FLAIR MR image.
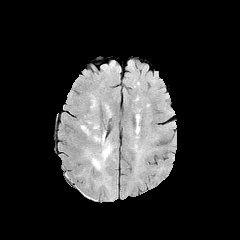
T1-weighted MR image.
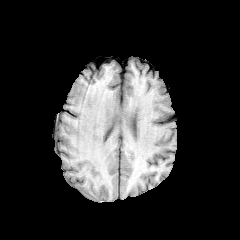
Post-contrast T1-weighted magnetic resonance.
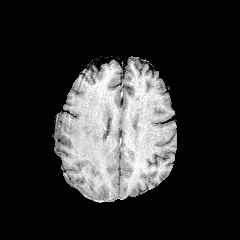
T2-weighted magnetic resonance.
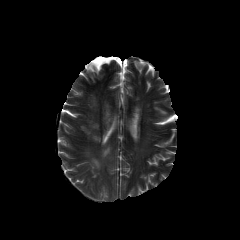
Image size 240x240
edema:
  - 92,158,101,168
  - 101,131,112,158